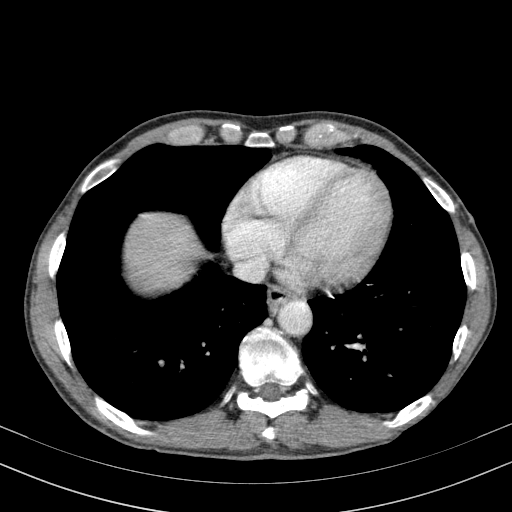
CT image
Liver at bbox=[124, 212, 207, 291].